Image size 240x240. Slice 111/155.
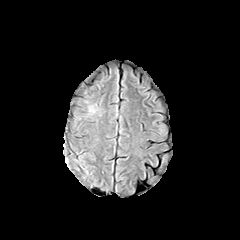
FLAIR magnetic resonance.
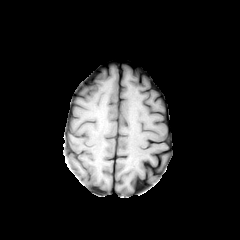
T1-weighted magnetic resonance of the same slice.
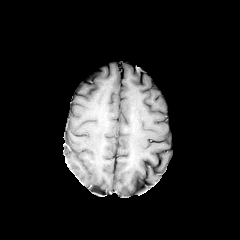
Post-contrast T1-weighted MRI.
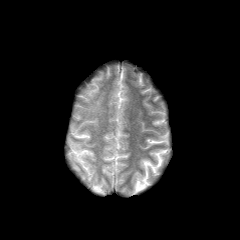
Same slice, T2-weighted magnetic resonance.
The edema is located at (88,104,98,112).